Slice index 41; Computed tomography 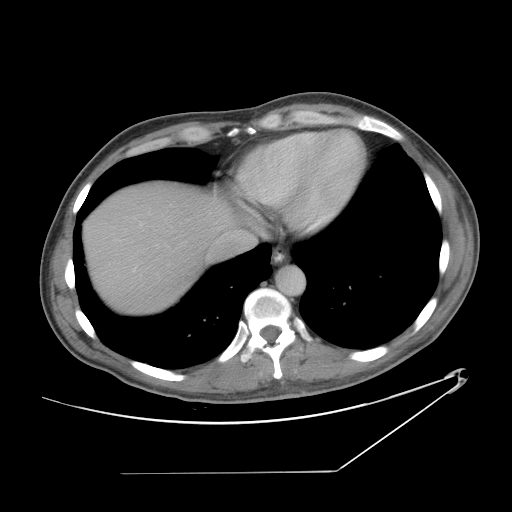

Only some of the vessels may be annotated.
Findings:
• hepatic vessel: box(134, 269, 135, 270)